Slice 28/141; CT image

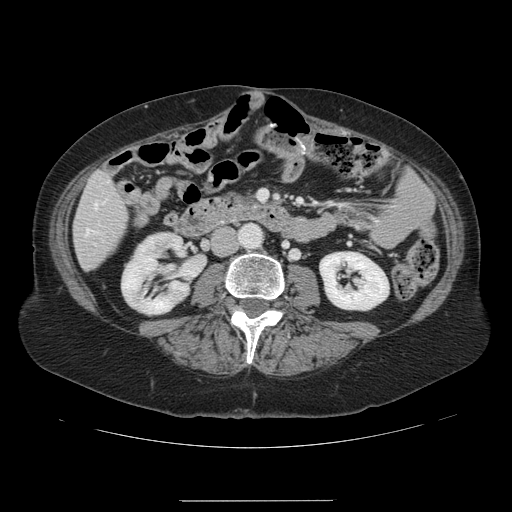 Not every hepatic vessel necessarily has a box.
Hepatic vessel — x1=94 y1=202 x2=96 y2=207, x1=85 y1=228 x2=97 y2=234.